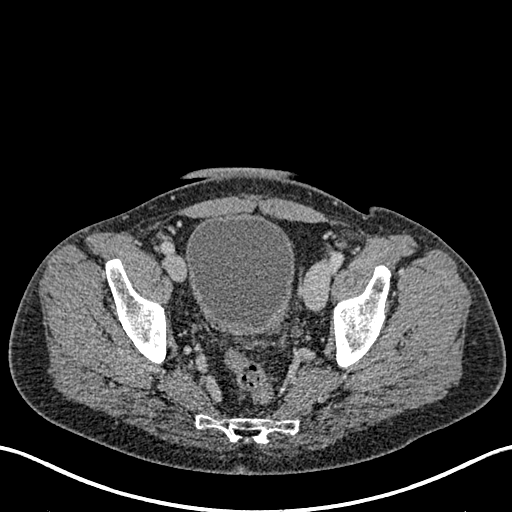

512x512 px; Pelvis; CT
Urinary bladder at <bbox>185, 215, 294, 336</bbox>.